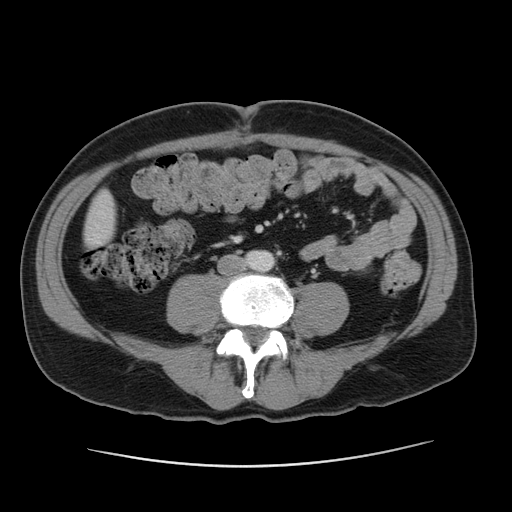

CT image | Abdomen

Liver at left=86, top=191, right=115, bottom=243.